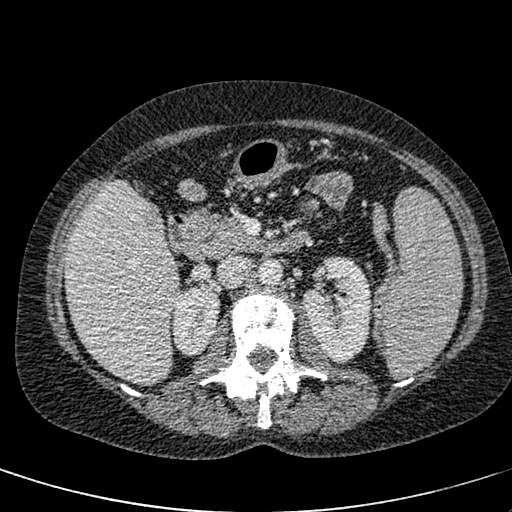 Image size 512x512, CT image
{
  "kidney": [
    "rect(303, 257, 370, 362)",
    "rect(173, 287, 219, 350)"
  ],
  "liver": [
    "rect(62, 181, 178, 387)"
  ],
  "hepatic_lesion": [
    "rect(138, 201, 161, 231)"
  ]
}